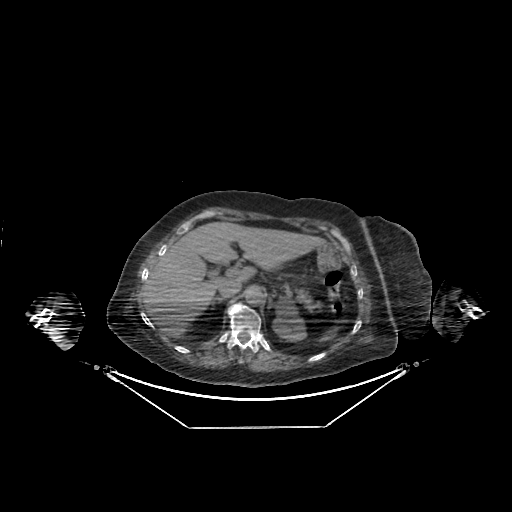

512x512 px, CT image
Kidney: l=272, t=301, r=306, b=341.
Liver: l=142, t=220, r=324, b=340.